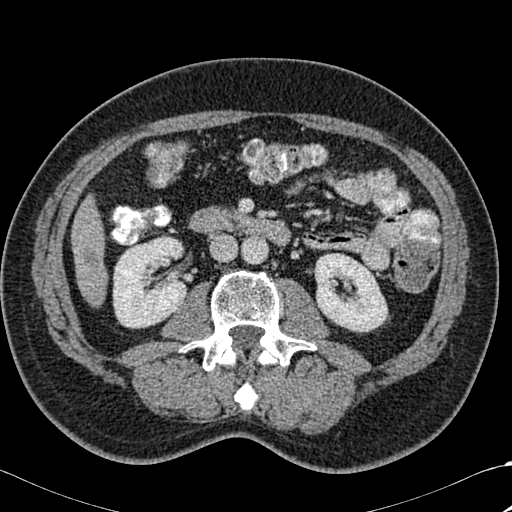

Abdomen. 512x512 px. CT slice.
2 bone regions are bounded by [x1=235, y1=383, x2=256, y2=409], [x1=182, y1=271, x2=315, y2=370]. The liver appears at [x1=72, y1=208, x2=106, y2=305]. 2 kidney regions appear at [x1=316, y1=254, x2=386, y2=331], [x1=113, y1=238, x2=185, y2=327]. The focal liver lesion is at [x1=80, y1=249, x2=99, y2=267].